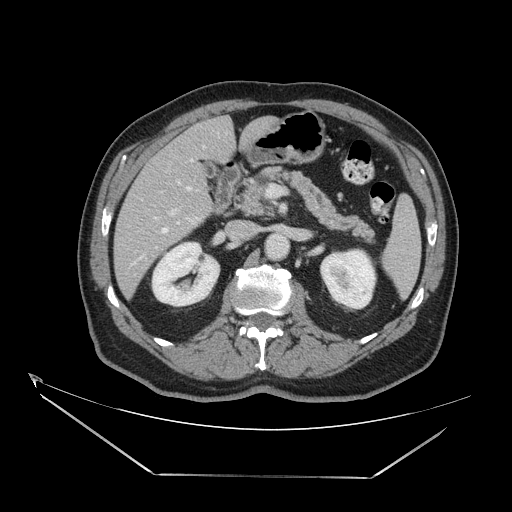
CT image.
The pancreas is bounded by bbox(251, 168, 372, 242).